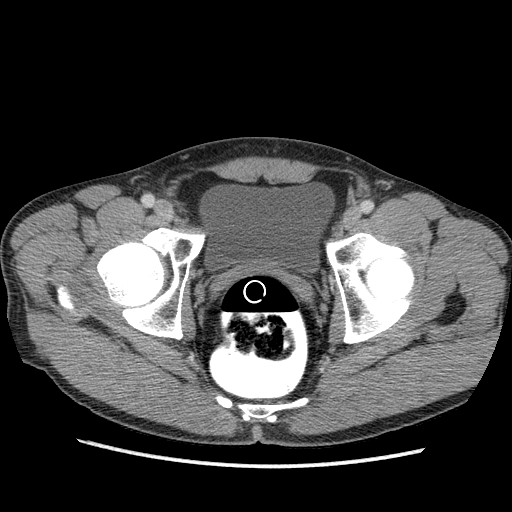

Pelvis. CT scan slice.

Urinary bladder at box(199, 182, 334, 273).